Field of view 240x240 mm; Brain; Slice index 88; 240x240
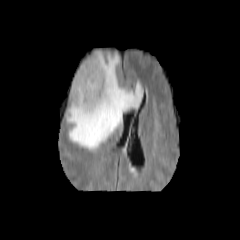
FLAIR MR.
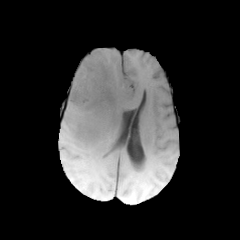
T1-weighted MRI.
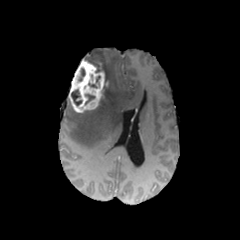
Post-contrast T1-weighted MRI.
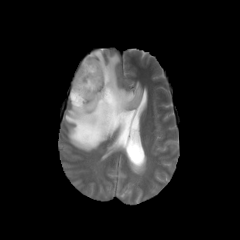
T2-weighted magnetic resonance.
Edema = <bbox>65, 50, 142, 151</bbox>.
Non-enhancing tumor core = <bbox>71, 90, 82, 105</bbox>, <bbox>85, 59, 108, 103</bbox>.
Enhancing tumor = <bbox>68, 59, 104, 113</bbox>.